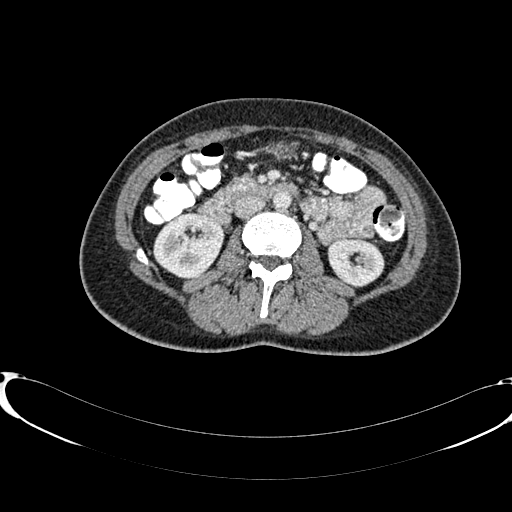
Computed tomography | Abdomen | Image size 512x512
Kidney: bbox=[329, 241, 382, 284]; bbox=[155, 215, 222, 276].